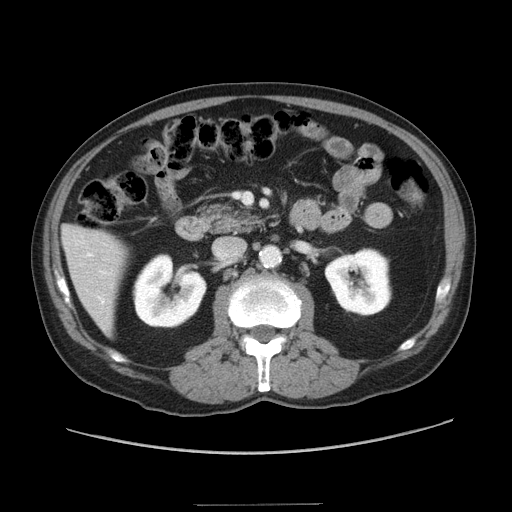 CT
The pancreas lies within (202,205,259,232).